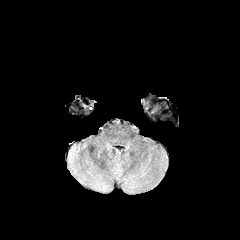
FLAIR MR.
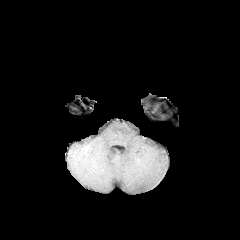
T1-weighted MR.
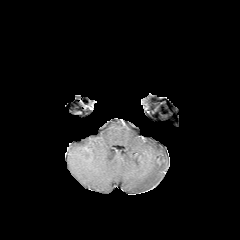
Post-contrast T1-weighted MRI.
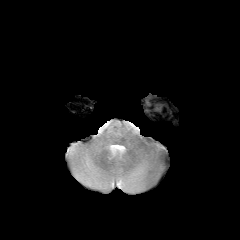
T2-weighted MRI.
Brain
Edema = (left=126, top=170, right=142, bottom=189).